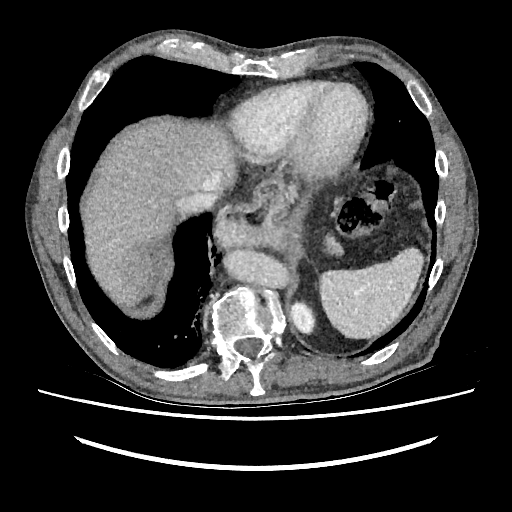

512x512 px | CT slice

{
  "liver": [
    "<box>82,121,238,305</box>"
  ],
  "focal_liver_lesion": [
    "<box>121,234,168,294</box>"
  ],
  "kidney": [
    "<box>291,303,313,332</box>"
  ]
}